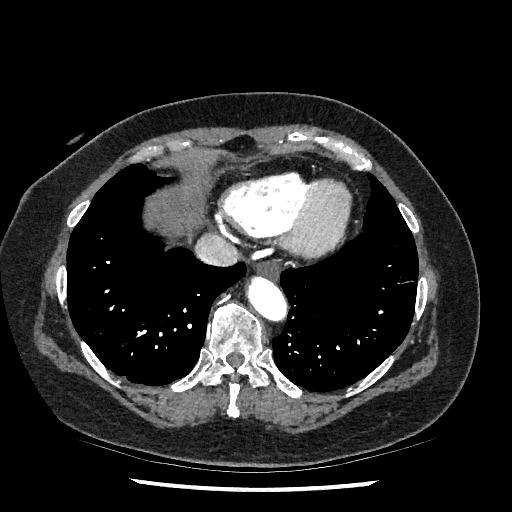 CT
{"liver": ["<box>147,191,201,229</box>"]}